Field of view 240x240 mm, Image size 240x240
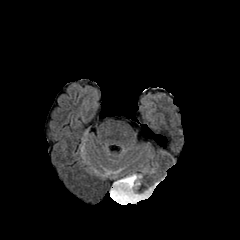
FLAIR MR image.
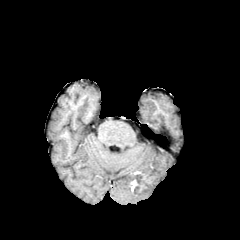
Same slice, T1-weighted magnetic resonance.
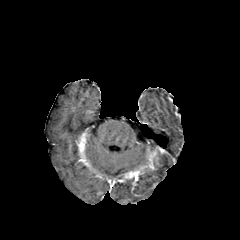
Post-contrast T1-weighted MR image of the same slice.
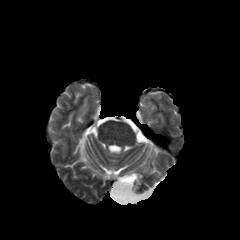
T2-weighted MR.
Non-enhancing tumor core — bbox(110, 179, 139, 200).
Enhancing tumor — bbox(117, 172, 139, 181).
Edema — bbox(110, 181, 152, 204); bbox(113, 184, 126, 191); bbox(104, 169, 121, 178).